Image size 37x48 | Magnetic resonance | Hippocampus 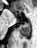
Annotated regions:
- posterior hippocampus: box(18, 21, 31, 35)
- anterior hippocampus: box(11, 11, 14, 11); box(24, 16, 29, 20)